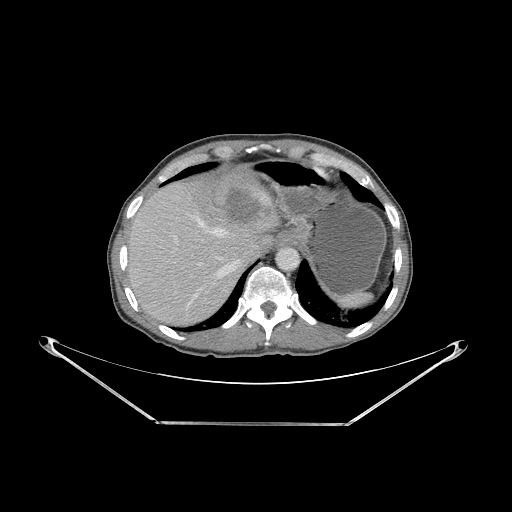

Computed tomography, Abdomen, Image size 512x512
Segmented structures:
• liver: x1=129 y1=163 x2=277 y2=326
• bone: x1=159 y1=325 x2=184 y2=339, x1=385 y1=288 x2=397 y2=309, x1=347 y1=323 x2=371 y2=336, x1=361 y1=176 x2=369 y2=185, x1=127 y1=196 x2=142 y2=217, x1=125 y1=288 x2=137 y2=310, x1=385 y1=205 x2=399 y2=228, x1=120 y1=246 x2=127 y2=269, x1=223 y1=267 x2=315 y2=339, x1=395 y1=249 x2=401 y2=271
• liver lesion: x1=224 y1=189 x2=265 y2=223
• lung: x1=189 y1=274 x2=245 y2=329, x1=295 y1=261 x2=384 y2=327, x1=344 y1=175 x2=377 y2=205, x1=174 y1=164 x2=215 y2=179